Slice 53/164, CT scan slice

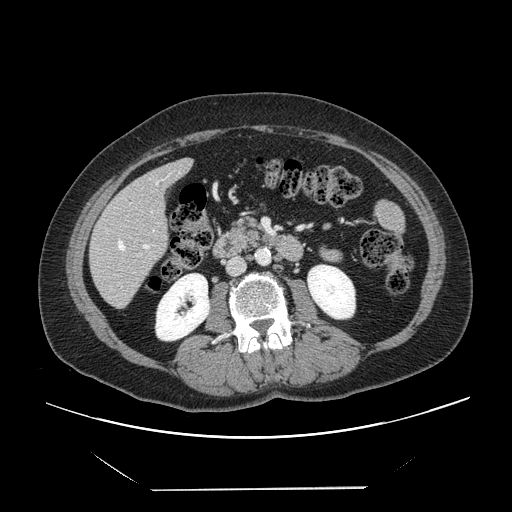
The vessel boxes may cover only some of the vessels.
* hepatic vessel: <box>156,180,161,185</box>, <box>117,238,125,251</box>, <box>142,244,151,249</box>, <box>139,254,141,255</box>, <box>151,211,153,213</box>, <box>152,229,154,231</box>